Slice 64 of 120; Cardiac; 320x320; MR image; Field of view 400x400 mm
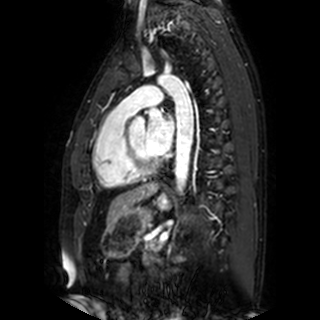
The left atrium lies within {"x1": 145, "y1": 108, "x2": 175, "y2": 154}.